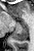
MRI slice
* posterior hippocampus: 12:27:28:41